Field of view 240x240 mm. Slice index 62.
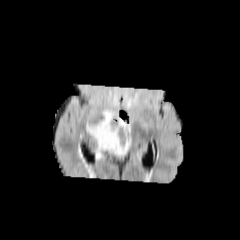
FLAIR magnetic resonance.
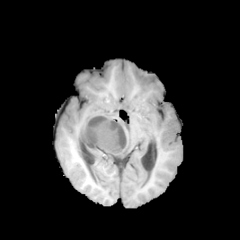
T1-weighted MR image of the same slice.
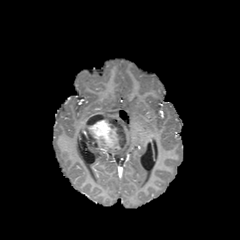
Post-contrast T1-weighted magnetic resonance of the same slice.
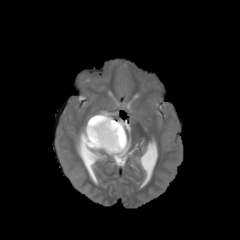
Same slice, T2-weighted MRI.
edema: (x1=109, y1=147, x2=128, y2=156) | enhancing tumor: (x1=87, y1=119, x2=120, y2=150) | non-enhancing tumor core: (x1=82, y1=111, x2=129, y2=153)